FLAIR magnetic resonance.
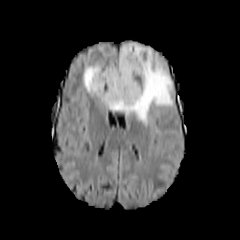
T1-weighted MR image.
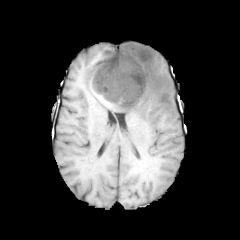
Post-contrast T1-weighted MR image.
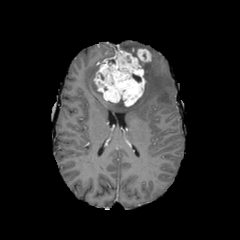
T2-weighted MRI.
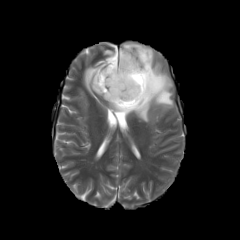
Head | Image size 240x240
Non-enhancing tumor core — bbox=[132, 74, 141, 82].
Edema — bbox=[84, 42, 172, 126].
Enhancing tumor — bbox=[136, 49, 151, 61]; bbox=[93, 50, 145, 106].